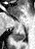
MR, Hippocampus
{
  "posterior_hippocampus": [
    "box(13, 29, 25, 41)"
  ]
}